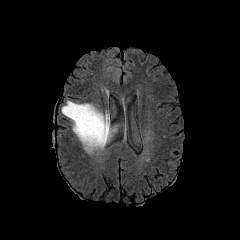
FLAIR magnetic resonance.
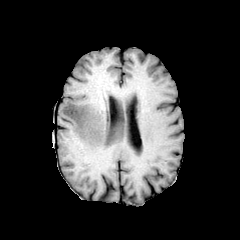
T1-weighted MR.
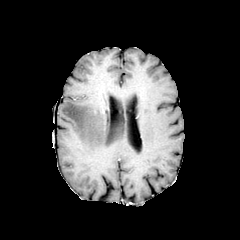
Same slice, post-contrast T1-weighted magnetic resonance.
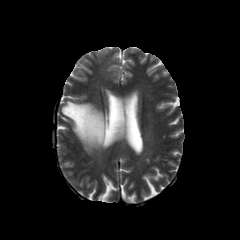
Same slice, T2-weighted MR image.
Image size 240x240; Brain
Edema — region(61, 101, 117, 152).